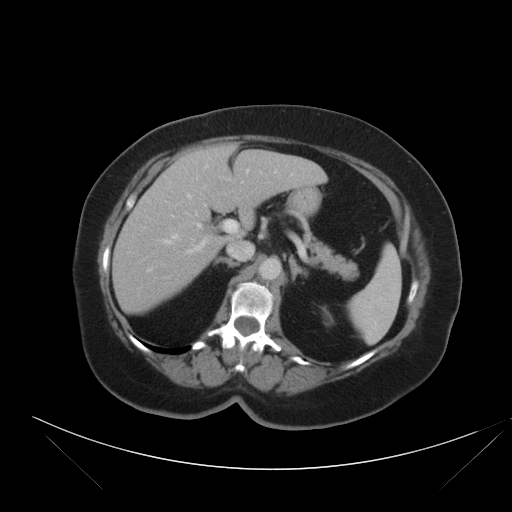
Abdomen. CT image.
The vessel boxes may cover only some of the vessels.
Hepatic vessel at (x1=187, y1=240, x2=206, y2=253), (x1=164, y1=234, x2=180, y2=244), (x1=192, y1=239, x2=193, y2=240), (x1=290, y1=174, x2=292, y2=175), (x1=147, y1=268, x2=151, y2=271), (x1=274, y1=171, x2=276, y2=172), (x1=196, y1=223, x2=201, y2=227), (x1=205, y1=166, x2=207, y2=168), (x1=204, y1=185, x2=206, y2=188), (x1=260, y1=172, x2=261, y2=173), (x1=187, y1=194, x2=191, y2=198), (x1=246, y1=170, x2=248, y2=172), (x1=204, y1=204, x2=205, y2=205).